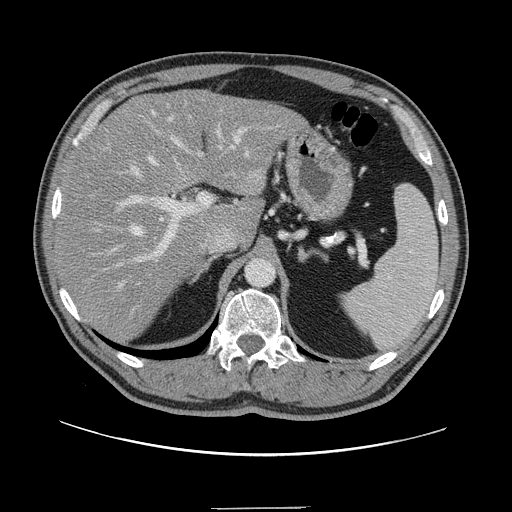

512x512 px; CT

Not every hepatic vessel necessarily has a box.
- liver tumor: bbox=[244, 175, 265, 195]
- hepatic vessel (principal 15 of 21): bbox=[132, 167, 140, 175]; bbox=[219, 145, 222, 149]; bbox=[246, 152, 248, 156]; bbox=[119, 283, 123, 288]; bbox=[120, 196, 198, 260]; bbox=[234, 129, 244, 143]; bbox=[149, 157, 157, 165]; bbox=[169, 118, 172, 120]; bbox=[174, 139, 183, 147]; bbox=[131, 227, 143, 234]; bbox=[198, 153, 202, 156]; bbox=[111, 249, 116, 252]; bbox=[198, 193, 215, 207]; bbox=[218, 129, 221, 136]; bbox=[153, 111, 155, 115]